Image size 34x48; Slice index 8; Hippocampus; MRI slice; Field of view 34 mm wide, 1.00 mm slice spacing 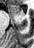

The anterior hippocampus is at <bbox>11, 6, 21, 14</bbox>.